Liver. Slice 61/124. Computed tomography. Image size 512x512. 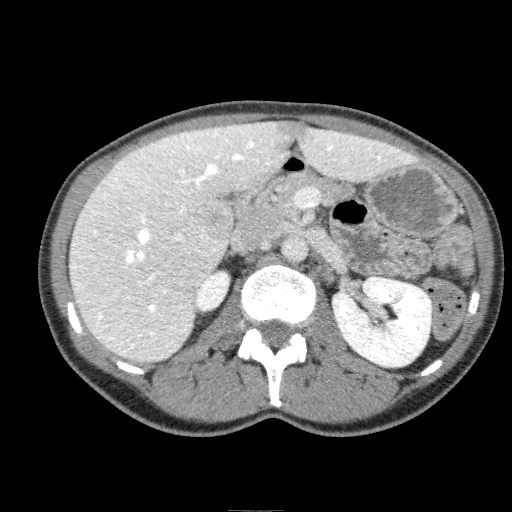 {"kidney": ["[x1=196, y1=272, x2=228, y2=310]", "[x1=333, y1=277, x2=430, y2=366]"], "liver": ["[x1=299, y1=122, x2=412, y2=181]", "[x1=69, y1=120, x2=285, y2=361]"], "liver_lesion": ["[x1=192, y1=200, x2=233, y2=239]", "[x1=273, y1=120, x2=313, y2=154]"]}